Image size 240x240
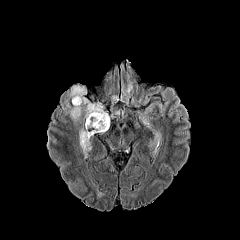
FLAIR magnetic resonance.
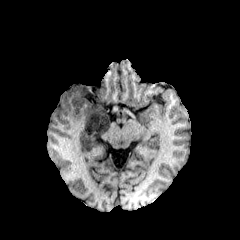
Same slice, T1-weighted MR image.
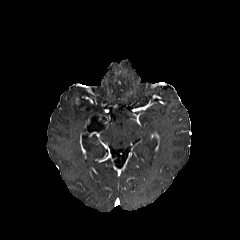
Post-contrast T1-weighted magnetic resonance.
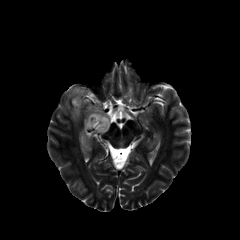
T2-weighted MR of the same slice.
Non-enhancing tumor core = region(86, 111, 109, 133).
Edema = region(78, 128, 91, 157); region(61, 86, 103, 126).